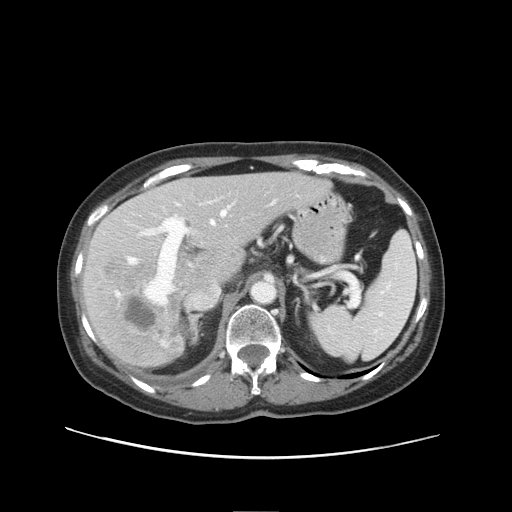
Abdomen | Computed tomography | 512x512
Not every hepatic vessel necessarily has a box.
Hepatic vessel: (x1=200, y1=199, x2=219, y2=205), (x1=176, y1=204, x2=179, y2=205), (x1=221, y1=204, x2=233, y2=216), (x1=188, y1=263, x2=193, y2=267), (x1=270, y1=202, x2=274, y2=205), (x1=128, y1=257, x2=136, y2=260), (x1=210, y1=220, x2=214, y2=225), (x1=140, y1=215, x2=195, y2=305).
Liver tumor: (x1=97, y1=255, x2=181, y2=354).